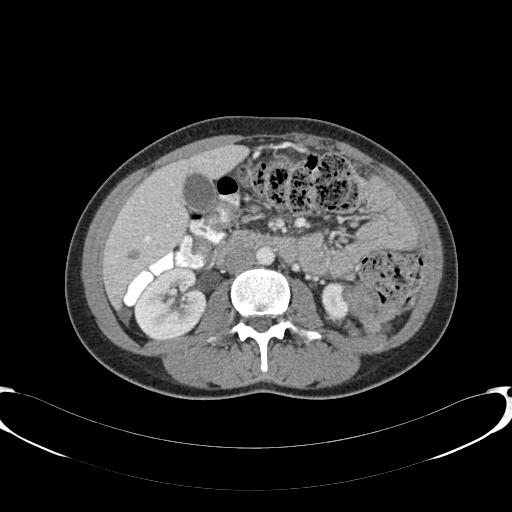 Liver | CT scan slice

<segmentation>
  <kidney>[323, 284, 347, 318], [135, 269, 205, 338]</kidney>
  <hepatic_lesion>[129, 250, 137, 260]</hepatic_lesion>
  <liver>[103, 145, 247, 305]</liver>
</segmentation>